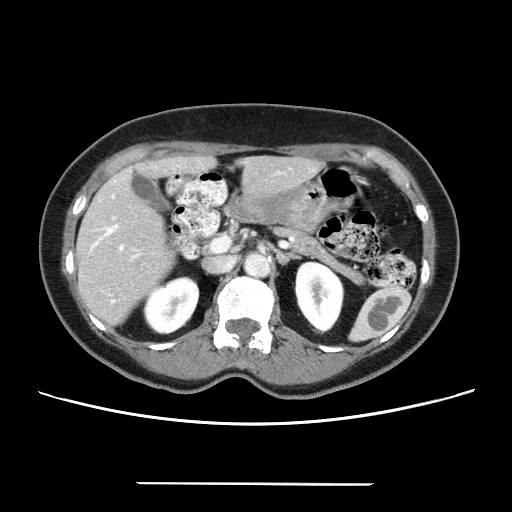 Abdomen. Computed tomography.
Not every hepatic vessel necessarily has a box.
<segmentation>
  <hepatic_vessel><bbox>120, 246, 121, 248</bbox>, <bbox>107, 225, 116, 232</bbox></hepatic_vessel>
</segmentation>